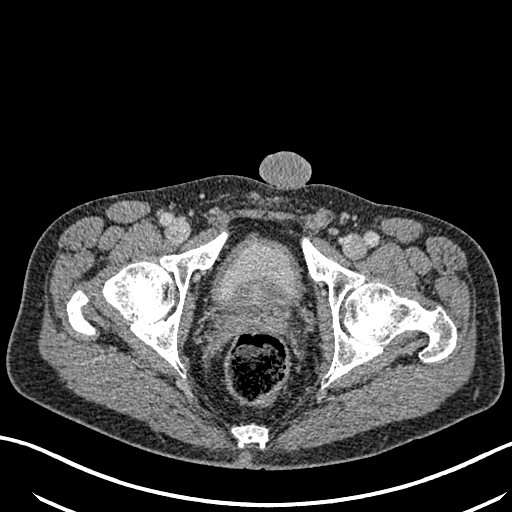
CT scan slice.
The urinary bladder appears at x1=215, y1=239, x2=297, y2=304.